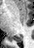
34x48. Magnetic resonance.

posterior_hippocampus:
  - 12, 36, 21, 41